240x240 px, Brain, Slice 55 of 155
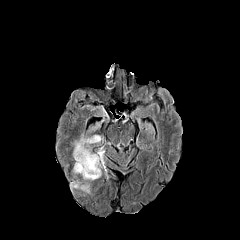
FLAIR MRI.
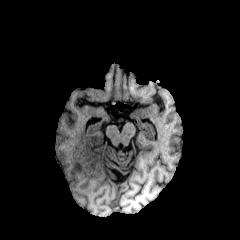
T1-weighted MR of the same slice.
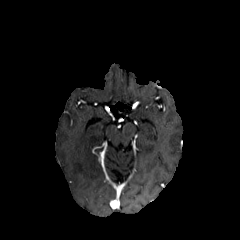
Same slice, post-contrast T1-weighted MR image.
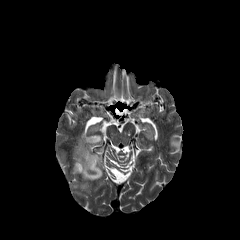
T2-weighted MRI of the same slice.
edema: left=71, top=176, right=89, bottom=191; left=72, top=135, right=100, bottom=178